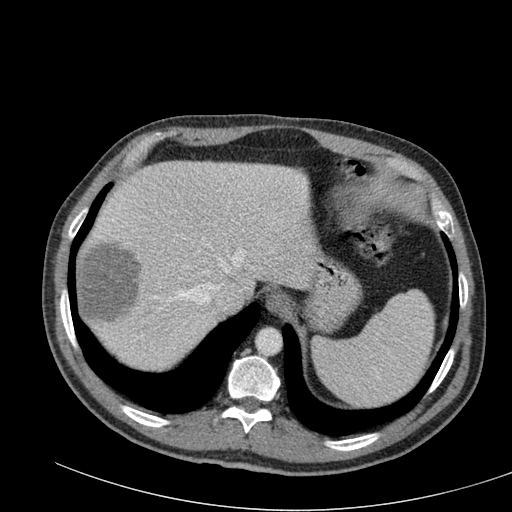

CT image | 512x512
liver lesion: [75,243,142,319] | liver: [81,161,309,370]